Slice index 296 | CT scan slice 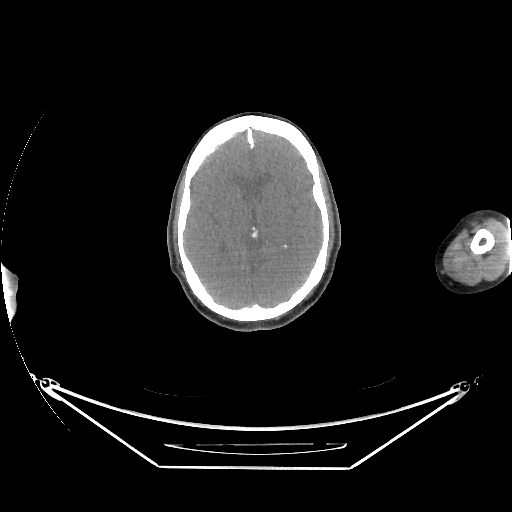 * brain: bbox=[183, 130, 322, 309]